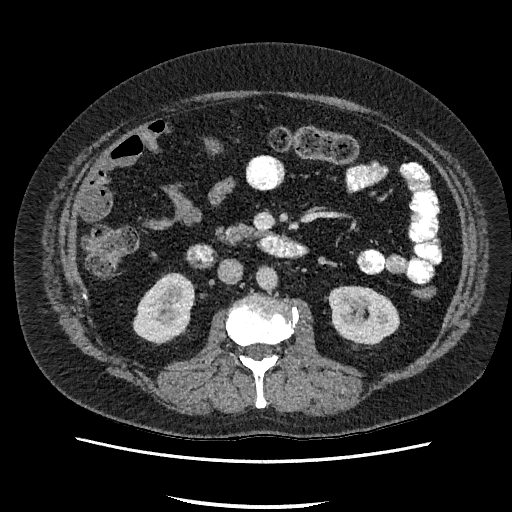
Image size 512x512 | CT

kidney:
  - bbox=[329, 287, 398, 343]
  - bbox=[134, 275, 193, 341]